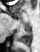
MRI

posterior_hippocampus:
  - 18,24,31,44